Head; CT image 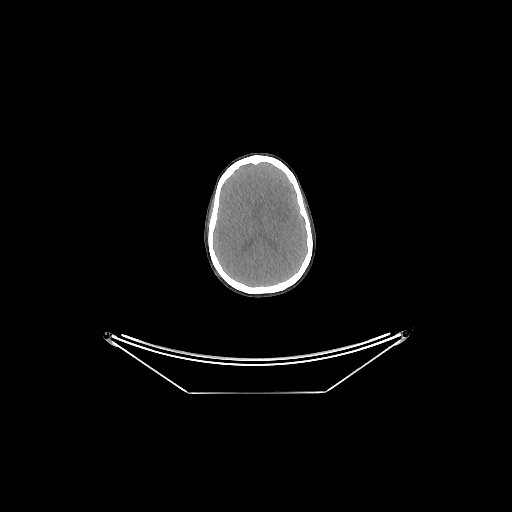

brain: bbox=[213, 162, 307, 287]